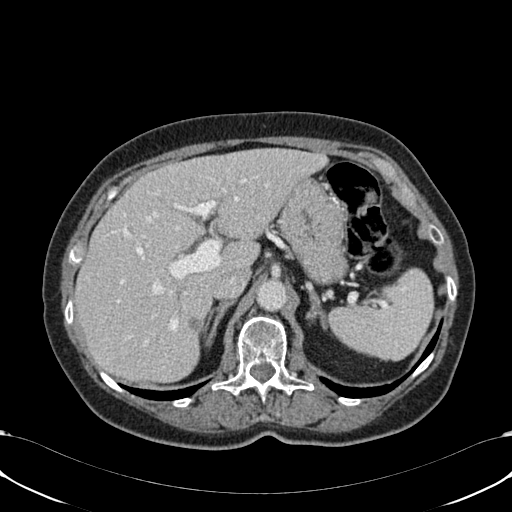 Computed tomography
• hepatic lesion: x1=188 y1=317 x2=198 y2=329
• liver: x1=73 y1=148 x2=326 y2=382